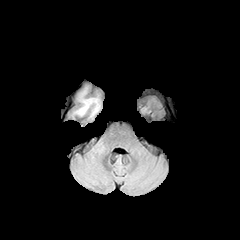
FLAIR MRI.
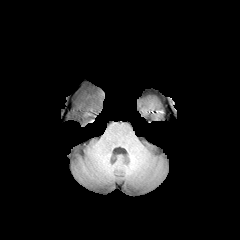
T1-weighted MR.
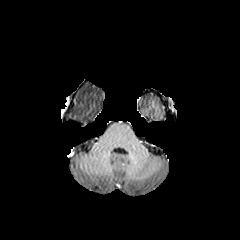
Same slice, post-contrast T1-weighted MR.
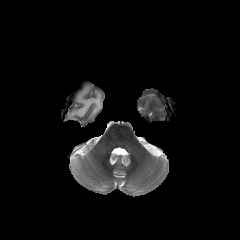
T2-weighted MR.
Brain, 240x240 px
The edema is at (x1=72, y1=90, x2=100, y2=117).